FLAIR MR image.
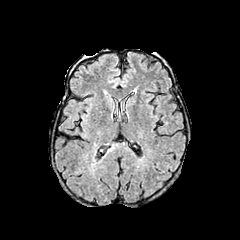
T1-weighted MR image.
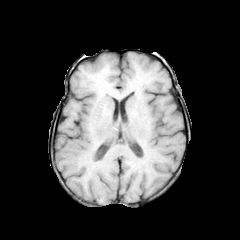
Post-contrast T1-weighted magnetic resonance.
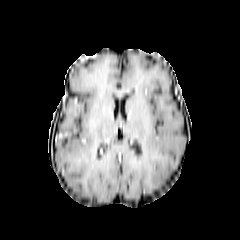
T2-weighted MR.
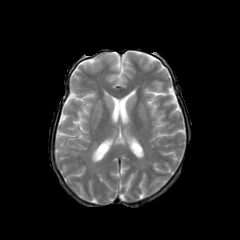
Head
2 edema regions are located at (left=91, top=143, right=98, bottom=162), (left=102, top=144, right=117, bottom=158).